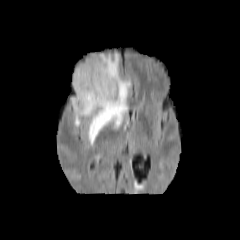
FLAIR magnetic resonance.
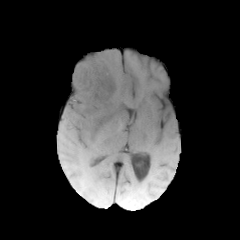
T1-weighted MR.
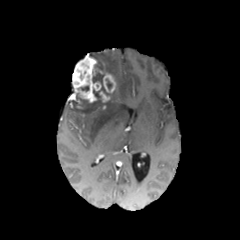
Post-contrast T1-weighted MR.
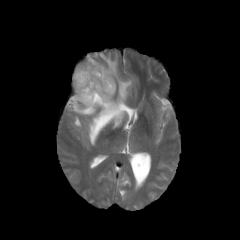
Same slice, T2-weighted magnetic resonance.
The enhancing tumor is at 68:53:117:109. The edema appears at 73:53:132:143. 3 non-enhancing tumor core regions are located at 92:73:104:82, 67:90:109:114, 90:54:110:73.